Image width 700 mm. CT image. 512x512 px. Slice 188 of 536. 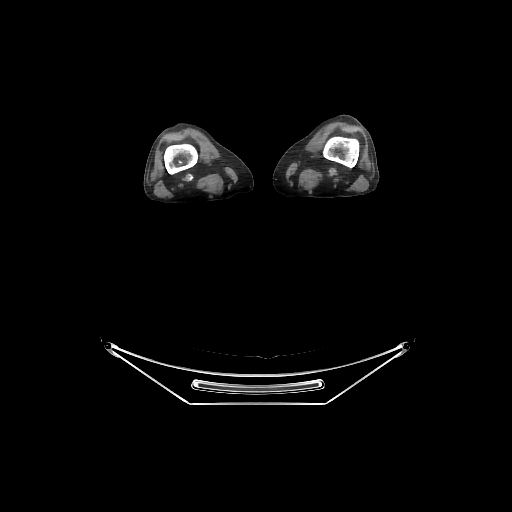

Bone = x1=164 y1=144 x2=197 y2=174, x1=323 y1=137 x2=358 y2=167.